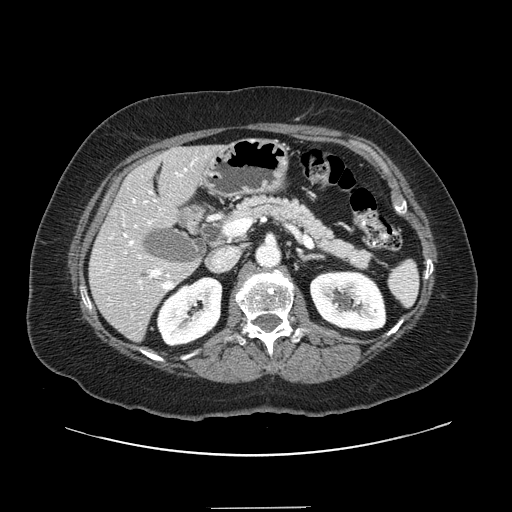

CT
The pancreas is at 226, 194, 371, 270.